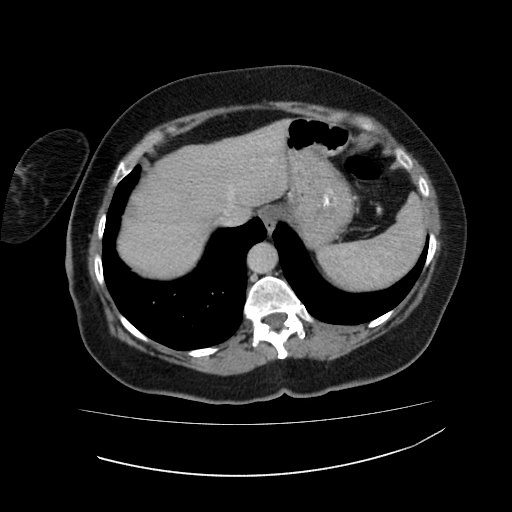

CT image. <segmentation>
  <liver>119,120,289,276</liver>
</segmentation>